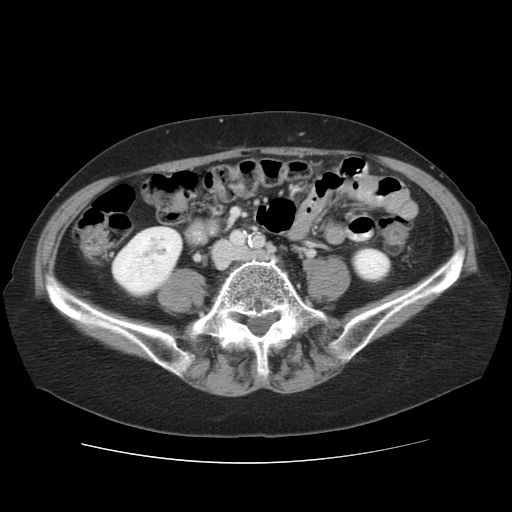
CT slice. 512x512.

Kidney at (354,250,389,280), (113,227,181,293).
Bone at (190,365,199,374), (187,250,329,383), (221,257,232,267), (329,247,464,363), (45,271,194,377).